Slice 26/39. Field of view 34x49 mm. MRI slice.
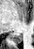
posterior_hippocampus:
  - bbox(11, 34, 22, 43)